FLAIR MRI.
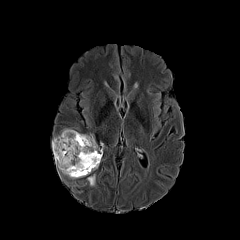
T1-weighted magnetic resonance.
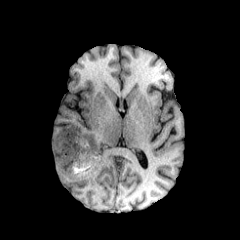
Post-contrast T1-weighted magnetic resonance.
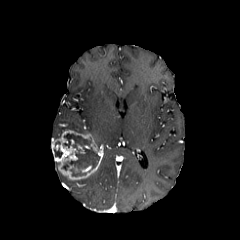
T2-weighted magnetic resonance.
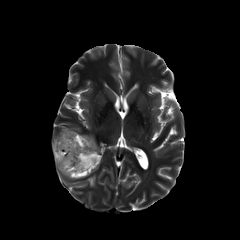
Brain.
Non-enhancing tumor core — box=[61, 147, 100, 176]; box=[63, 133, 91, 149].
Edema — box=[86, 175, 95, 186].
Enhancing tumor — box=[75, 166, 91, 173]; box=[52, 130, 103, 179].